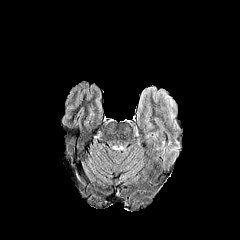
FLAIR MR image.
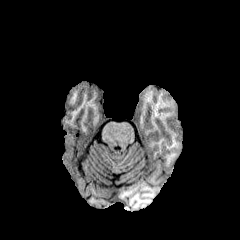
T1-weighted MRI.
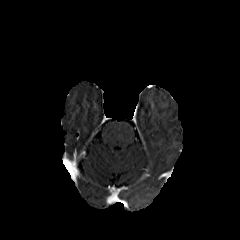
Post-contrast T1-weighted MR image of the same slice.
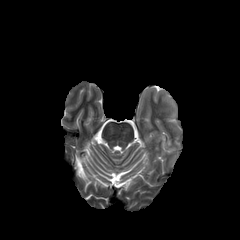
T2-weighted MR of the same slice.
The edema appears at <bbox>161, 139, 180, 160</bbox>.